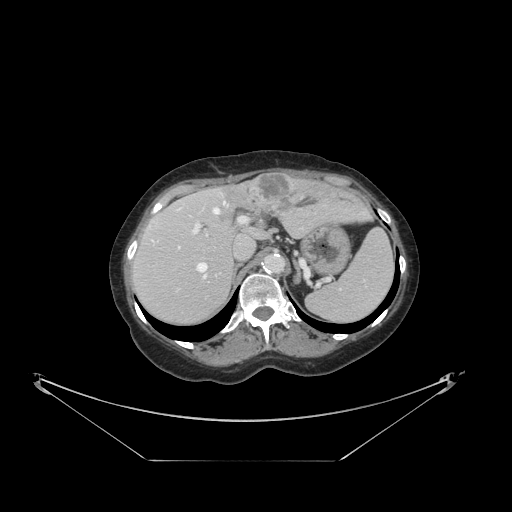
512x512; CT

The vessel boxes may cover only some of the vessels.
<segmentation>
  <liver_tumor><bbox>247, 174, 295, 211</bbox></liver_tumor>
  <hepatic_vessel><bbox>151, 240, 156, 241</bbox>, <bbox>178, 246, 179, 247</bbox>, <bbox>191, 222, 199, 233</bbox>, <bbox>235, 244, 254, 258</bbox>, <bbox>238, 216, 247, 223</bbox>, <bbox>197, 262, 206, 278</bbox>, <bbox>212, 208, 218, 213</bbox>, <bbox>223, 201, 227, 206</bbox></hepatic_vessel>
</segmentation>